FLAIR MRI.
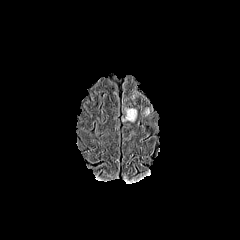
T1-weighted magnetic resonance.
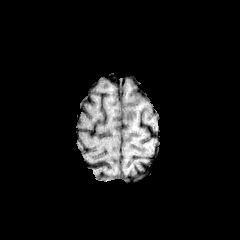
Post-contrast T1-weighted magnetic resonance.
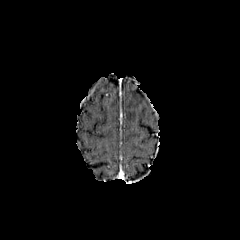
T2-weighted MRI.
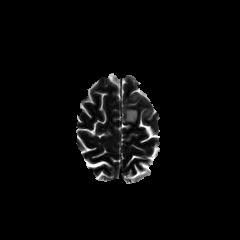
Head
The edema is at (left=123, top=108, right=137, bottom=120).